240x240 px. Brain.
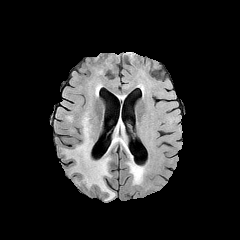
FLAIR MR image.
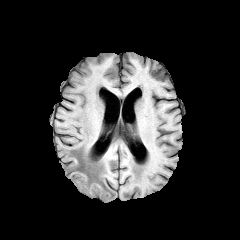
T1-weighted magnetic resonance of the same slice.
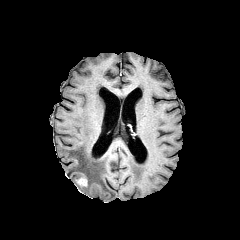
Post-contrast T1-weighted MR.
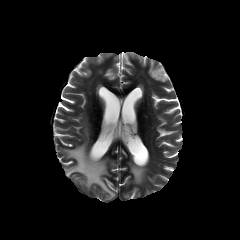
T2-weighted magnetic resonance of the same slice.
3 edema regions appear at x1=68, y1=118, x2=114, y2=200; x1=126, y1=152, x2=146, y2=183; x1=72, y1=170, x2=86, y2=177. The non-enhancing tumor core is located at x1=68, y1=159, x2=89, y2=183.